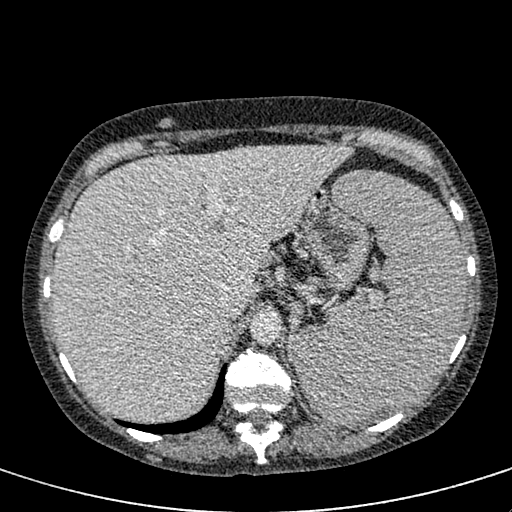
CT scan slice, 512x512 px
liver: 54:146:355:419